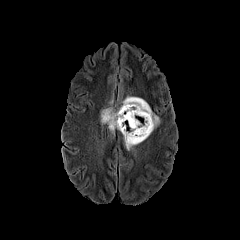
FLAIR MRI.
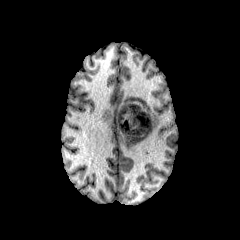
T1-weighted MRI.
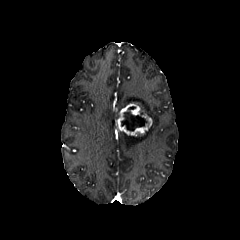
Post-contrast T1-weighted MR.
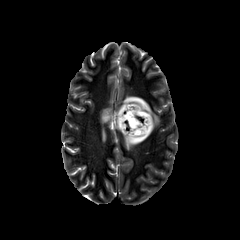
T2-weighted MR image.
240x240 px. Head.
Non-enhancing tumor core: <box>121,106,146,130</box>.
Enhancing tumor: <box>117,102,152,136</box>.
Edema: <box>121,94,160,150</box>, <box>100,107,114,132</box>.